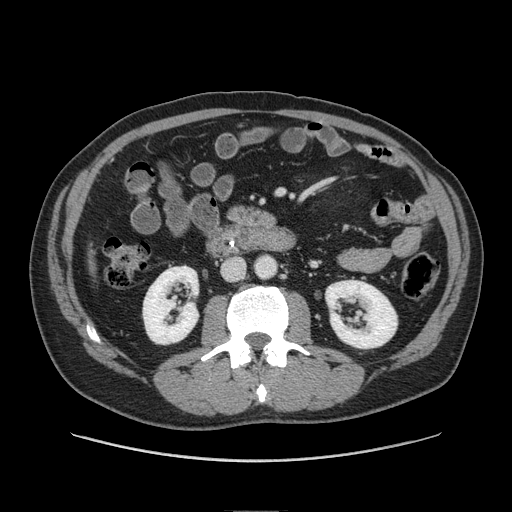

CT image
Annotated regions:
* pancreas: (x1=225, y1=203, x2=279, y2=229)